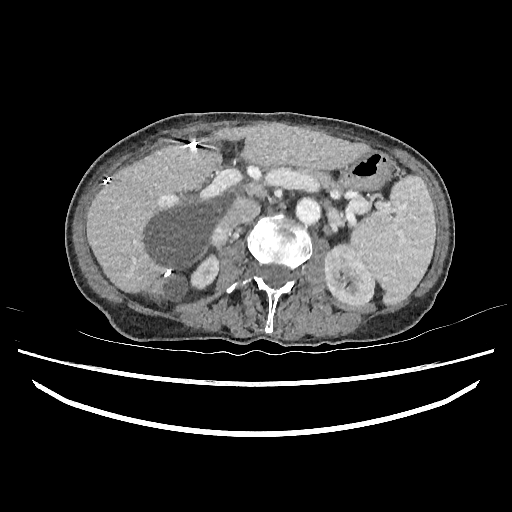 CT. Liver. The hepatic lesion appears at left=143, top=189, right=234, bottom=299. 2 kidney regions appear at left=324, top=245, right=374, bottom=305; left=191, top=256, right=218, bottom=287. 2 liver regions are bounded by left=228, top=187, right=238, bottom=200; left=87, top=125, right=367, bottom=300.